Slice index 192 | Field of view 340x340 mm | CT image | Liver

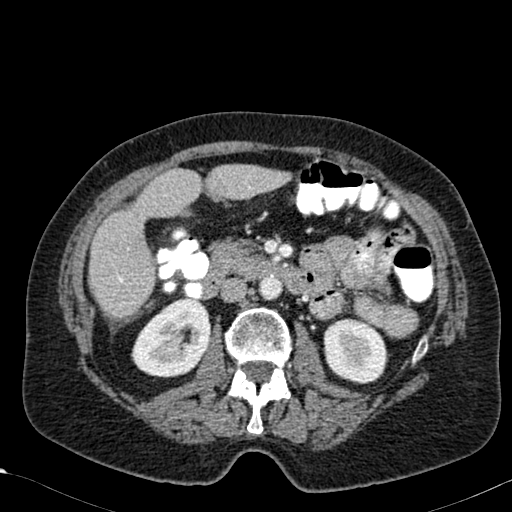

{
  "liver": [
    "region(206, 165, 291, 199)",
    "region(91, 169, 201, 317)"
  ],
  "kidney": [
    "region(132, 297, 210, 376)",
    "region(324, 319, 386, 382)"
  ]
}